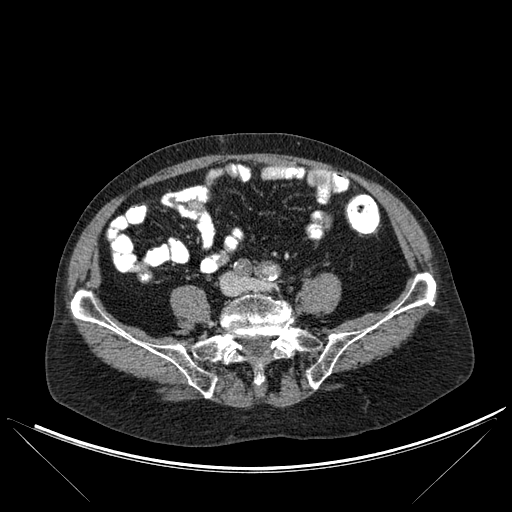

Computed tomography | 512x512 px
Annotated regions:
- bone: (x1=71, y1=290, x2=319, y2=397), (x1=307, y1=273, x2=435, y2=388)